CT, Slice index 198 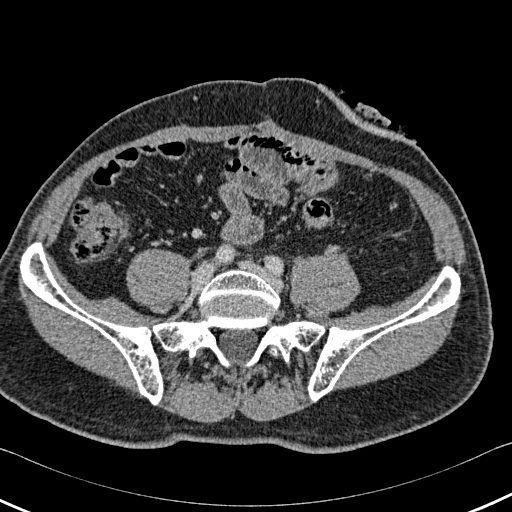
Segmented structures:
* bone: [x1=20, y1=243, x2=279, y2=404], [x1=245, y1=266, x2=459, y2=400]